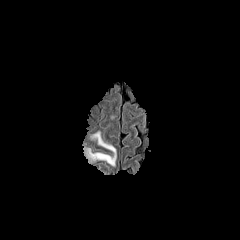
FLAIR MR.
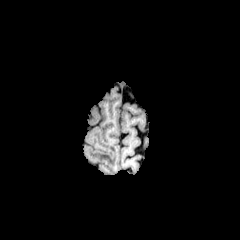
Same slice, T1-weighted MR.
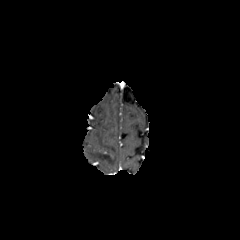
Same slice, post-contrast T1-weighted MR.
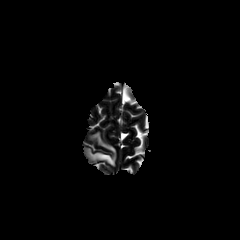
T2-weighted magnetic resonance of the same slice.
Brain
edema: [x1=87, y1=132, x2=116, y2=165]